240x240 px
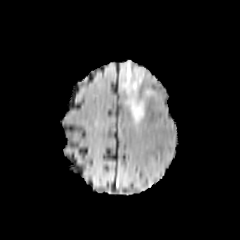
FLAIR MR image.
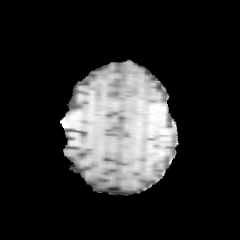
T1-weighted MR.
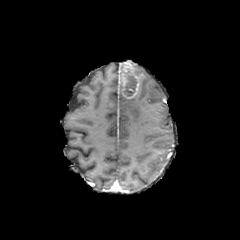
Same slice, post-contrast T1-weighted MRI.
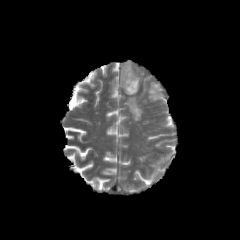
T2-weighted magnetic resonance.
Segmented structures:
- edema: region(135, 65, 142, 83); region(127, 90, 144, 122)
- enhancing tumor: region(121, 61, 140, 97)
- non-enhancing tumor core: region(120, 75, 137, 96)